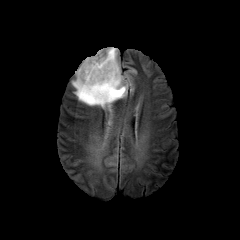
FLAIR MRI.
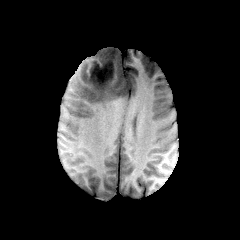
T1-weighted MR.
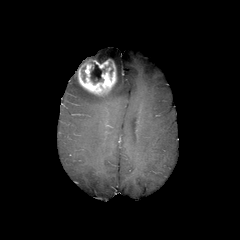
Post-contrast T1-weighted MR.
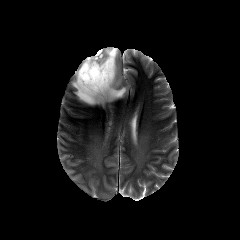
Same slice, T2-weighted MR.
Segmented structures:
* edema: <bbox>72, 47, 129, 108</bbox>
* non-enhancing tumor core: <bbox>83, 58, 113, 82</bbox>
* enhancing tumor: <bbox>93, 59, 109, 68</bbox>, <bbox>78, 61, 116, 96</bbox>